Field of view 500x500 mm. CT scan slice. 512x512 px. 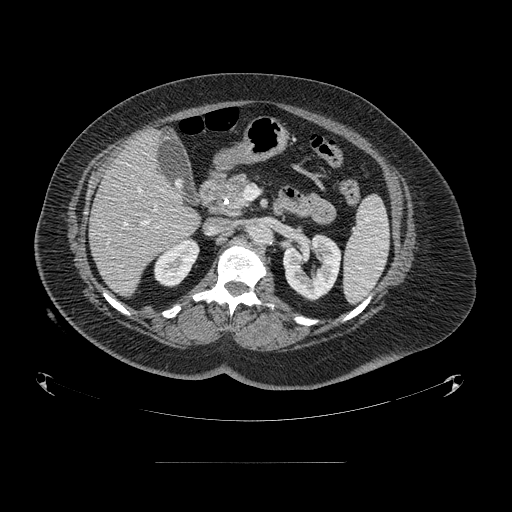
The pancreas is located at left=215, top=175, right=249, bottom=211. The pancreatic tumor is at left=213, top=181, right=242, bottom=198.